Image width 365 mm. Slice 148/410. CT slice.
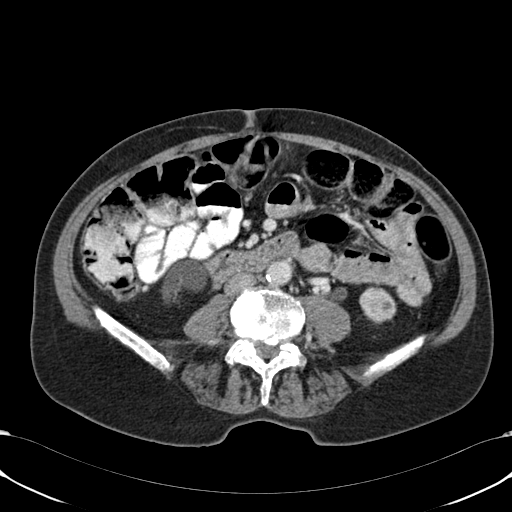
kidney: [x1=360, y1=288, x2=395, y2=321]